CT, 512x512 px

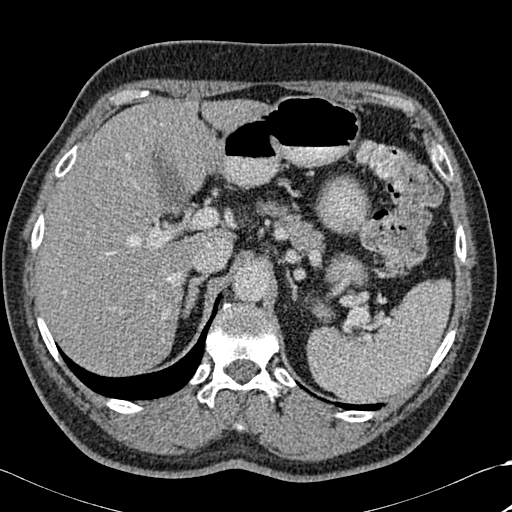

Findings:
* focal liver lesion: {"x1": 252, "y1": 106, "x2": 264, "y2": 115}
* liver: {"x1": 42, "y1": 101, "x2": 216, "y2": 376}, {"x1": 203, "y1": 101, "x2": 257, "y2": 131}
* lung: {"x1": 58, "y1": 293, "x2": 221, "y2": 400}, {"x1": 333, "y1": 402, "x2": 383, "y2": 410}
* bone: {"x1": 198, "y1": 304, "x2": 295, "y2": 405}, {"x1": 429, "y1": 331, "x2": 454, "y2": 372}, {"x1": 107, "y1": 399, "x2": 140, "y2": 413}, {"x1": 191, "y1": 363, "x2": 209, "y2": 383}, {"x1": 55, "y1": 166, "x2": 64, "y2": 176}, {"x1": 456, "y1": 227, "x2": 465, "y2": 261}, {"x1": 337, "y1": 411, "x2": 372, "y2": 421}, {"x1": 38, "y1": 319, "x2": 57, "y2": 359}, {"x1": 31, "y1": 216, "x2": 44, "y2": 248}